Field of view 434x434 mm. CT scan slice. Slice 236 of 605.

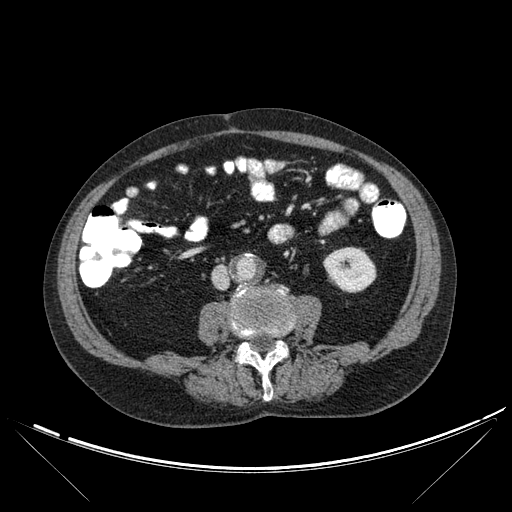

bone: box(231, 288, 293, 337); box(237, 341, 287, 400) | kidney: box(323, 247, 375, 291)